CT scan slice. Slice 38 of 97. Image size 512x512. 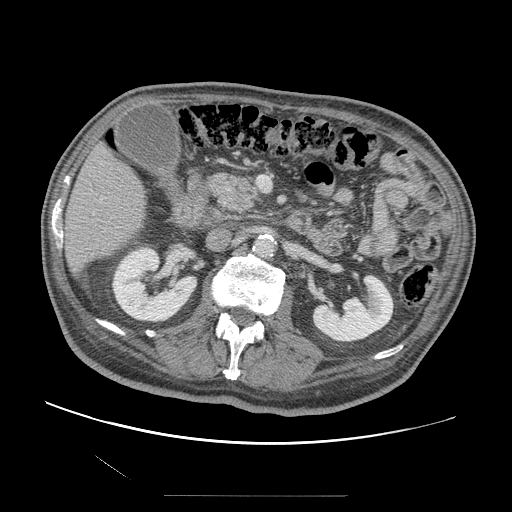
Pancreas at (left=215, top=174, right=260, bottom=217).